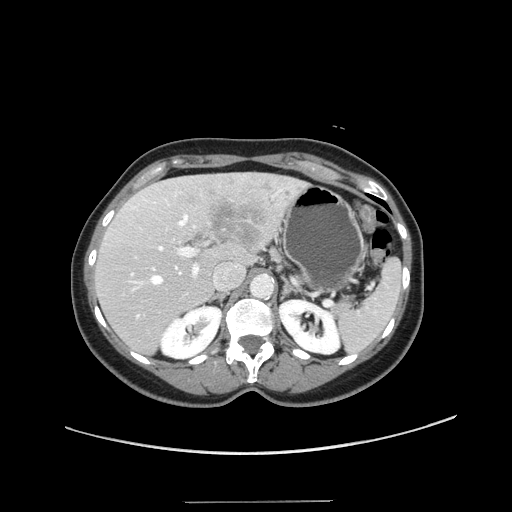 Liver | CT
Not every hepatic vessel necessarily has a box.
Liver tumor = rect(204, 194, 272, 256).
Hepatic vessel = rect(152, 276, 161, 283); rect(135, 281, 141, 285); rect(193, 265, 198, 273); rect(160, 246, 162, 249); rect(180, 215, 186, 224); rect(179, 271, 180, 272); rect(132, 273, 133, 274); rect(213, 263, 243, 288); rect(179, 247, 195, 255).